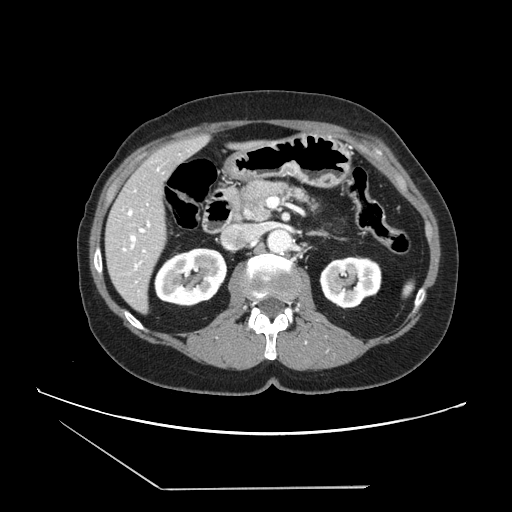

CT scan slice, Image size 512x512
The pancreatic tumor lies within box(241, 195, 258, 206). The pancreas is located at box(234, 181, 310, 220).